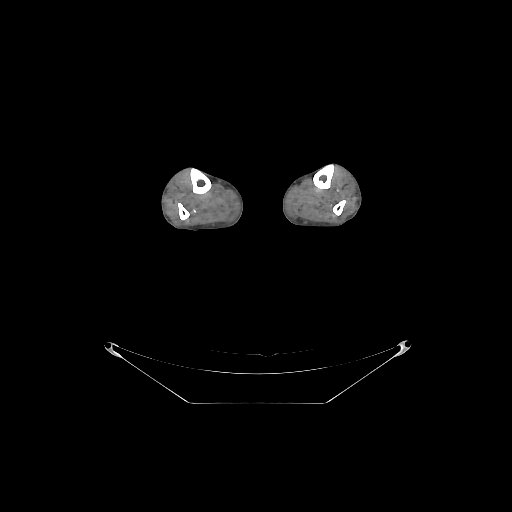

Computed tomography
4 bone regions are located at (190, 168, 211, 194), (313, 164, 333, 189), (333, 200, 345, 215), (178, 203, 189, 219).